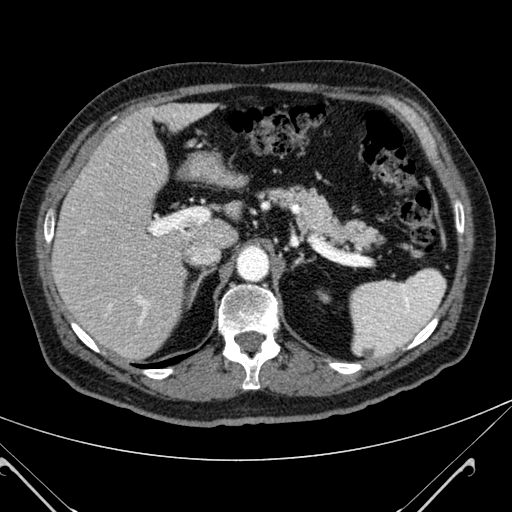

Image size 512x512, CT
{"liver": [{"x1": 50, "y1": 100, "x2": 233, "y2": 357}]}